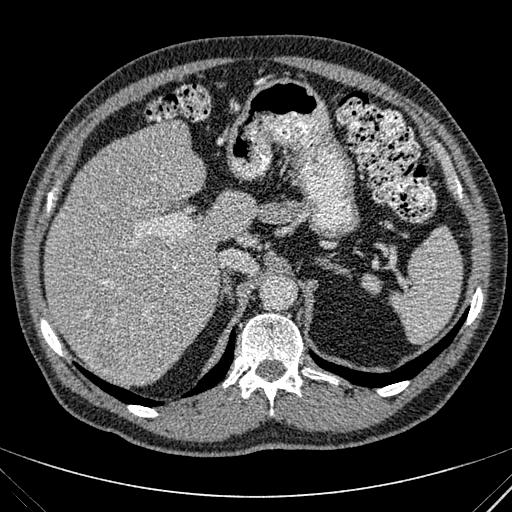

512x512 px; Computed tomography

liver_lesion:
  - 94,336,123,373
liver:
  - 46,122,254,384